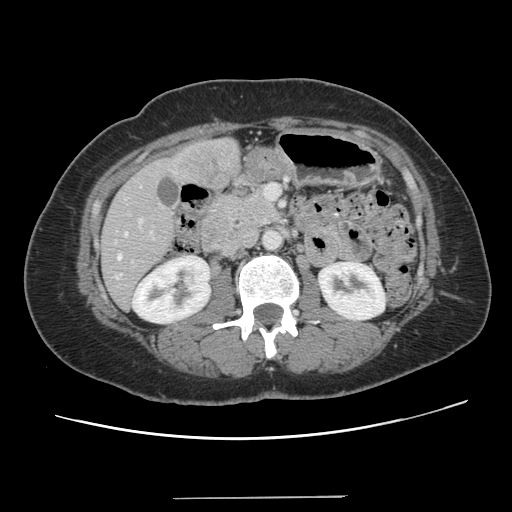 CT scan slice; 512x512 px; Abdomen

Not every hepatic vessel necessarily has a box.
{"liver_tumor": ["182 148 230 183"], "hepatic_vessel": ["139 218 142 225", "150 231 152 234", "117 254 121 259", "125 232 127 235", "116 274 121 278"]}